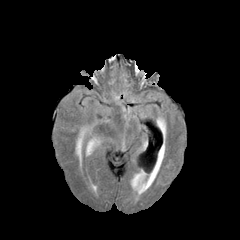
FLAIR MR image.
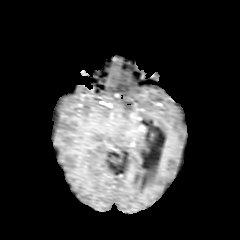
T1-weighted MR.
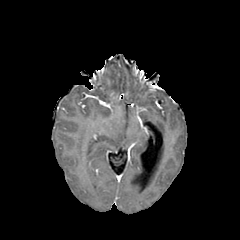
Post-contrast T1-weighted MRI.
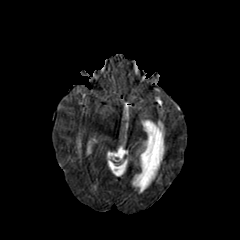
T2-weighted MR image.
The edema appears at bbox=[77, 139, 81, 159].